Computed tomography

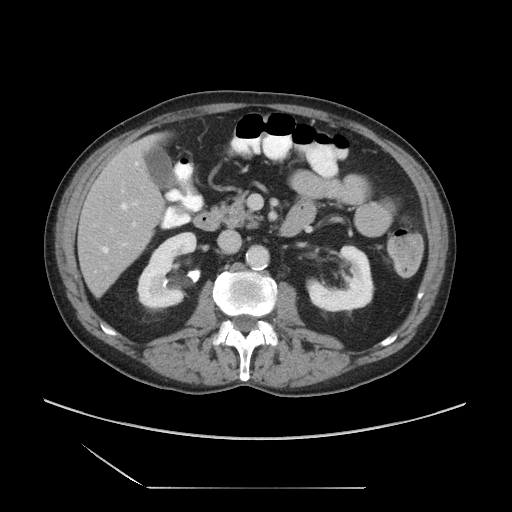
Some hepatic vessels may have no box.
Hepatic vessel = {"x1": 121, "y1": 190, "x2": 123, "y2": 191}, {"x1": 122, "y1": 243, "x2": 126, "y2": 245}, {"x1": 135, "y1": 162, "x2": 137, "y2": 164}, {"x1": 102, "y1": 247, "x2": 107, "y2": 252}, {"x1": 111, "y1": 228, "x2": 112, "y2": 230}, {"x1": 121, "y1": 203, "x2": 126, "y2": 209}, {"x1": 132, "y1": 223, "x2": 135, "y2": 225}.